Liver. CT slice. Field of view 380 mm wide, 2.50 mm slice spacing. Slice index 91. 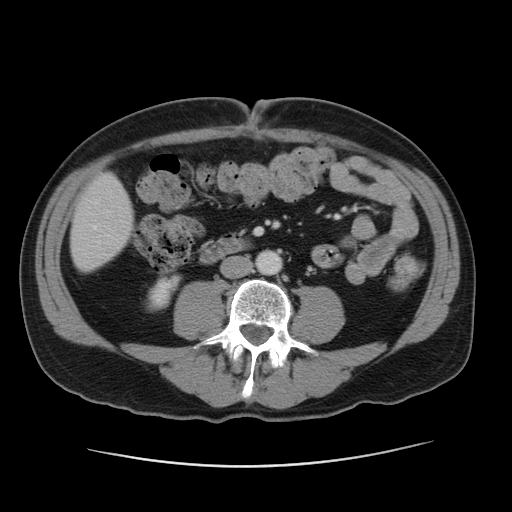 <segmentation>
  <kidney><bbox>151, 278, 177, 305</bbox></kidney>
  <liver><bbox>69, 176, 135, 270</bbox></liver>
</segmentation>